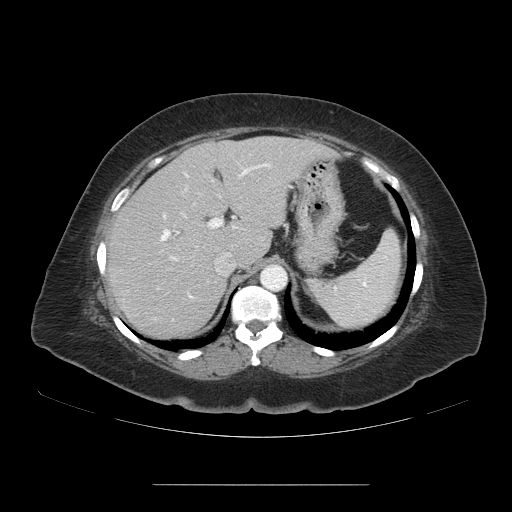

Liver. CT slice. Image size 512x512. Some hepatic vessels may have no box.
* hepatic vessel: box=[208, 218, 221, 228]; box=[231, 241, 243, 249]; box=[170, 257, 175, 260]; box=[181, 186, 187, 193]; box=[184, 172, 188, 177]; box=[188, 296, 190, 297]; box=[181, 213, 185, 217]; box=[160, 229, 170, 241]; box=[238, 163, 267, 177]; box=[163, 213, 166, 219]; box=[214, 252, 235, 274]